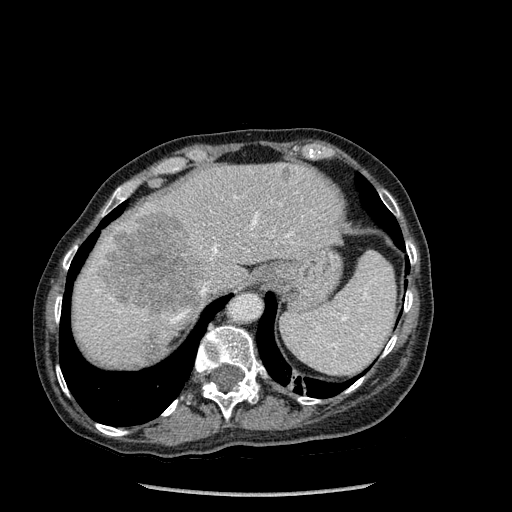 CT. Abdomen.
hepatic lesion: bbox=[137, 328, 162, 362]; bbox=[281, 167, 295, 182]; bbox=[96, 211, 207, 316] | liver: bbox=[72, 163, 344, 370] | lung: bbox=[59, 204, 227, 426]; bbox=[256, 292, 349, 398]; bbox=[355, 174, 403, 249] | bone: bbox=[345, 377, 363, 393]; bbox=[406, 241, 416, 264]; bbox=[382, 335, 396, 356]; bbox=[380, 193, 399, 216]; bbox=[102, 187, 127, 216]; bbox=[54, 296, 61, 322]; bbox=[297, 397, 320, 404]; bbox=[56, 366, 68, 395]; bbox=[195, 325, 266, 420]; bbox=[162, 400, 177, 416]; bbox=[404, 290, 412, 312]; bbox=[95, 424, 127, 436]; bbox=[63, 245, 77, 269]